FLAIR MR.
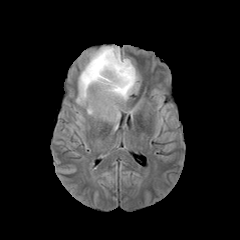
T1-weighted magnetic resonance.
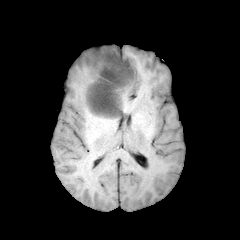
Post-contrast T1-weighted MR.
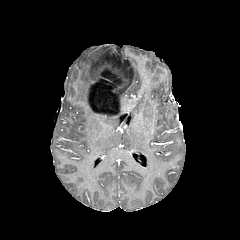
T2-weighted MRI.
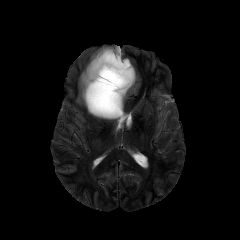
240x240, Head
{
  "edema": [
    "box=[76, 45, 139, 123]"
  ],
  "non-enhancing_tumor_core": [
    "box=[86, 55, 132, 117]"
  ]
}